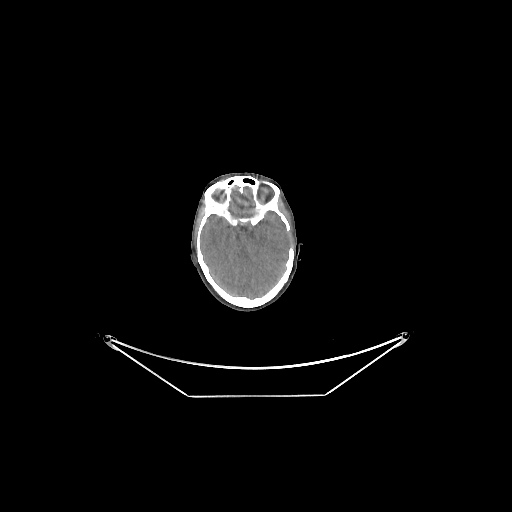

CT slice.
brain: x1=229, y1=186, x2=255, y2=218; x1=200, y1=211, x2=291, y2=299